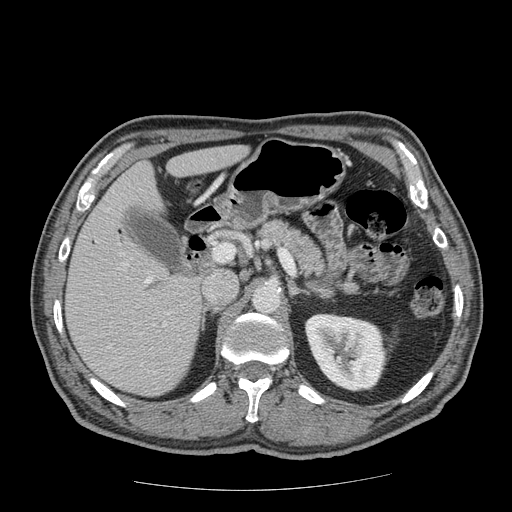
CT slice | Abdomen | 512x512 px
Pancreas = (x1=254, y1=217, x2=327, y2=280), (x1=333, y1=278, x2=363, y2=297).